CT scan slice, Slice 41 of 99, Abdomen 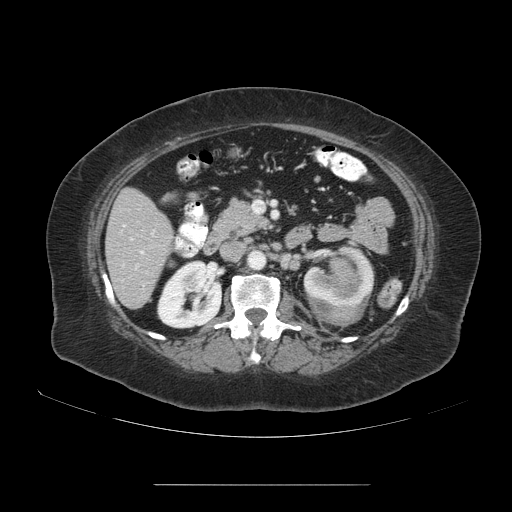 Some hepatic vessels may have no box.
- hepatic vessel: {"x1": 140, "y1": 251, "x2": 142, "y2": 253}